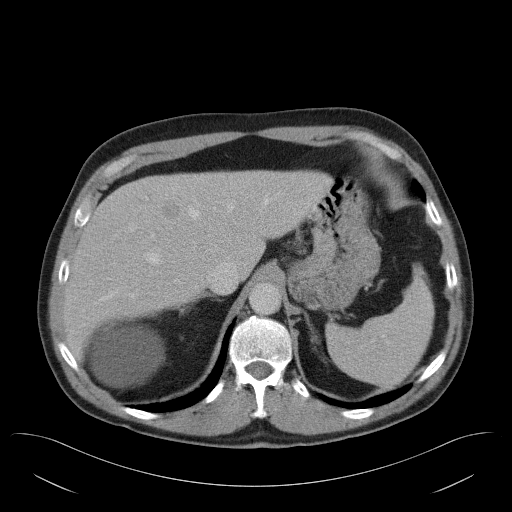

CT image
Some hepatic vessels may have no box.
7 hepatic vessel regions are located at (left=263, top=197, right=271, bottom=204), (left=227, top=200, right=233, bottom=211), (left=194, top=200, right=196, bottom=202), (left=100, top=291, right=116, bottom=299), (left=147, top=254, right=158, bottom=261), (left=188, top=203, right=199, bottom=219), (left=93, top=301, right=97, bottom=303). The liver tumor is bounded by (left=160, top=200, right=181, bottom=220).